Brain, Slice index 72
FLAIR MRI.
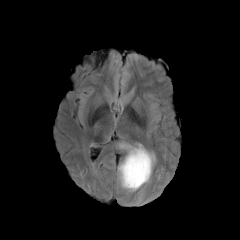
T1-weighted MRI.
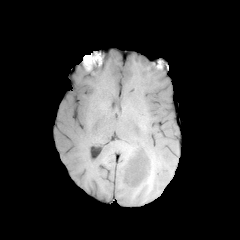
Post-contrast T1-weighted MR.
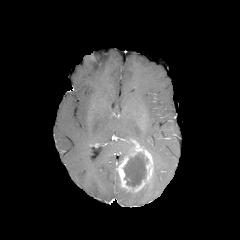
T2-weighted magnetic resonance.
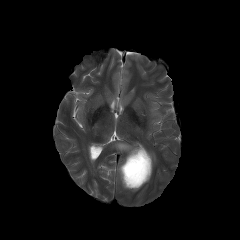
Enhancing tumor = rect(117, 147, 152, 191).
Non-enhancing tumor core = rect(123, 153, 148, 186).
Edema = rect(125, 144, 135, 153).